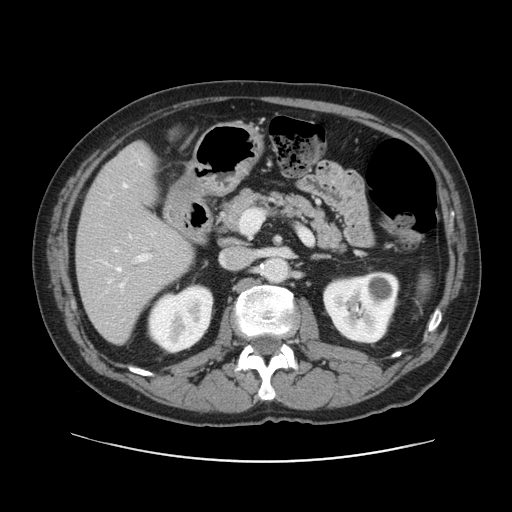 Abdomen. CT.

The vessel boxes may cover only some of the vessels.
7 hepatic vessel regions are bounded by (x1=137, y1=254, x2=148, y2=260), (x1=123, y1=183, x2=126, y2=187), (x1=114, y1=249, x2=117, y2=251), (x1=108, y1=280, x2=110, y2=282), (x1=119, y1=283, x2=123, y2=287), (x1=117, y1=267, x2=120, y2=270), (x1=103, y1=262, x2=107, y2=264).